MRI slice; Slice index 23; Image size 34x47

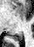

The posterior hippocampus appears at x1=13 y1=32 x2=22 y2=41.